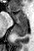
Medial temporal lobe | Magnetic resonance
Posterior hippocampus — x1=14, y1=20, x2=28, y2=36.
Anterior hippocampus — x1=15, y1=12, x2=28, y2=19.